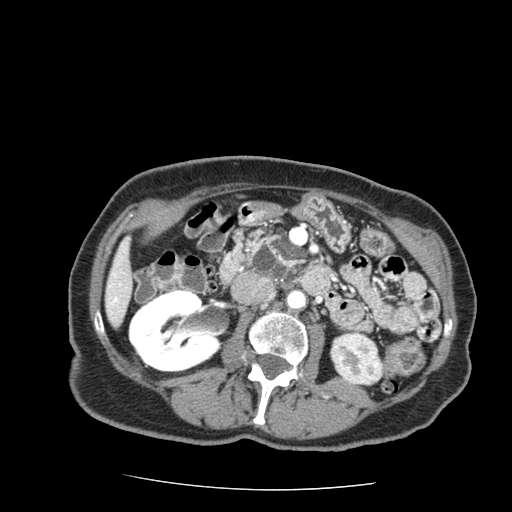 CT image
pancreas:
  - 262,258,307,287
  - 246,226,292,270
pancreatic_tumor:
  - 253,240,307,279